Slice 63/155
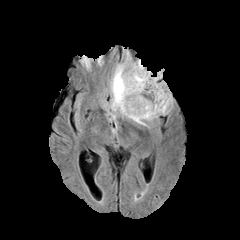
FLAIR MR image.
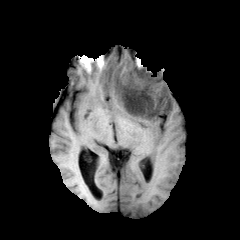
T1-weighted MRI.
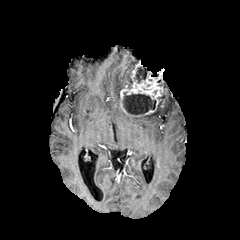
Post-contrast T1-weighted MR image.
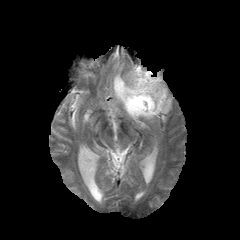
T2-weighted MR image of the same slice.
non-enhancing_tumor_core:
  - x1=135, y1=66, x2=147, y2=82
  - x1=124, y1=93, x2=155, y2=114
edema:
  - x1=108, y1=52, x2=135, y2=114
  - x1=126, y1=92, x2=172, y2=126
enhancing_tumor:
  - x1=120, y1=63, x2=167, y2=115